Field of view 240x240 mm.
FLAIR MRI.
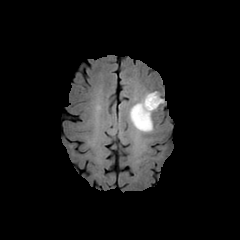
T1-weighted MR.
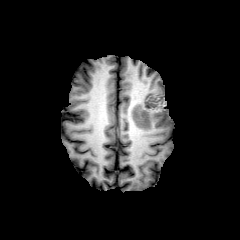
Post-contrast T1-weighted magnetic resonance.
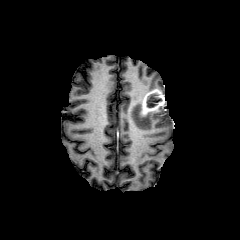
T2-weighted magnetic resonance.
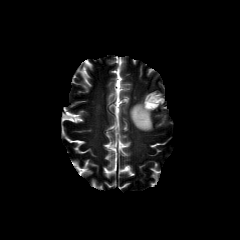
<segmentation>
  <edema>129, 94, 156, 132</edema>
  <enhancing_tumor>140, 90, 164, 117</enhancing_tumor>
  <non-enhancing_tumor_core>147, 94, 160, 107</non-enhancing_tumor_core>
</segmentation>